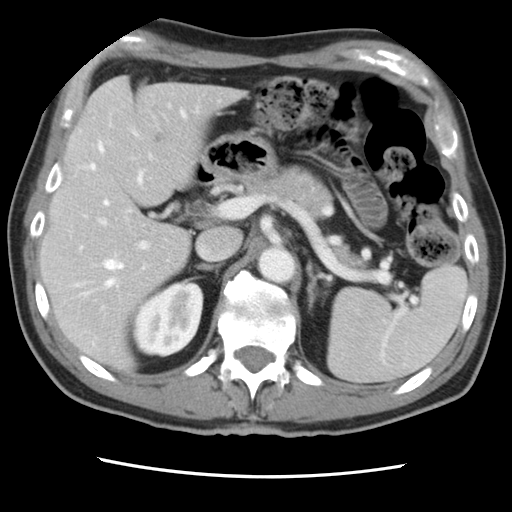 Computed tomography. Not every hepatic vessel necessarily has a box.
Segmented structures:
* hepatic vessel: region(98, 143, 103, 151); region(143, 266, 145, 267); region(181, 111, 185, 116); region(89, 164, 95, 168); region(105, 200, 108, 204); region(140, 241, 147, 248); region(99, 218, 106, 224); region(195, 107, 198, 112); region(102, 307, 103, 308); region(128, 210, 131, 211); region(138, 172, 142, 182); region(76, 283, 81, 285); region(149, 154, 151, 157); region(106, 279, 115, 286); region(105, 260, 122, 268)